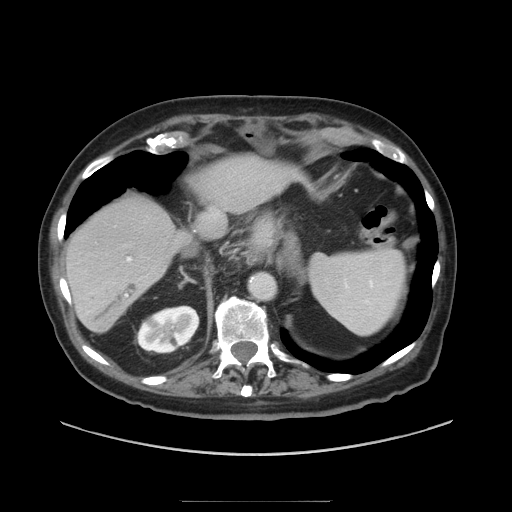
CT, Abdomen
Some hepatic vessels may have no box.
Annotated regions:
- hepatic vessel: l=128, t=257, r=131, b=260; l=125, t=294, r=127, b=296; l=208, t=212, r=218, b=218